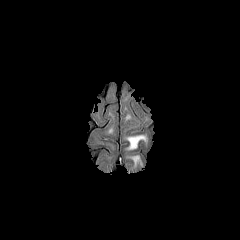
FLAIR MRI.
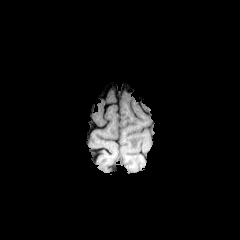
T1-weighted magnetic resonance.
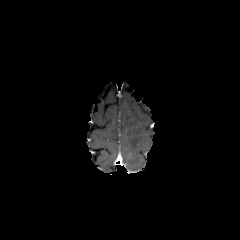
Post-contrast T1-weighted magnetic resonance.
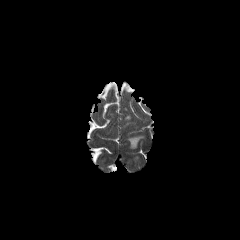
T2-weighted MR image of the same slice.
Brain
{
  "edema": [
    "(128, 136, 145, 149)"
  ]
}